Slice 560 of 836, CT image, 512x512 px
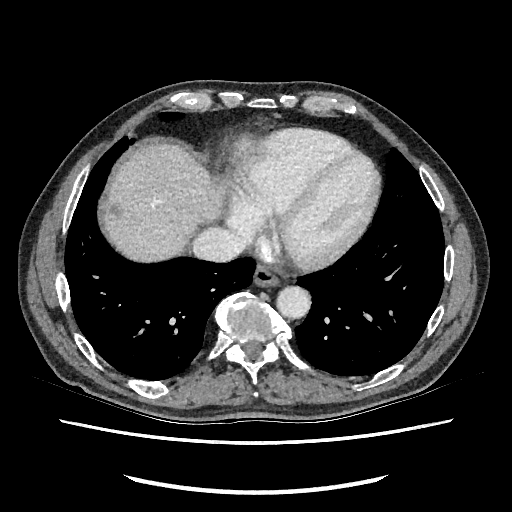
<segmentation>
  <liver>rect(232, 139, 251, 162); rect(104, 144, 224, 261)</liver>
  <hepatic_lesion>rect(111, 205, 120, 215)</hepatic_lesion>
</segmentation>